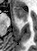 37x51 | Magnetic resonance
<segmentation>
  <anterior_hippocampus>13,7,27,21</anterior_hippocampus>
</segmentation>